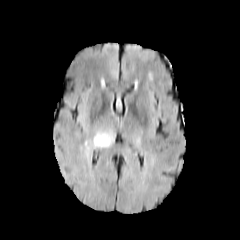
FLAIR MR.
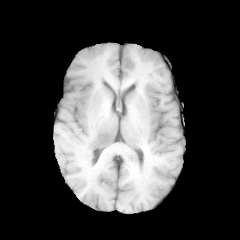
T1-weighted MRI.
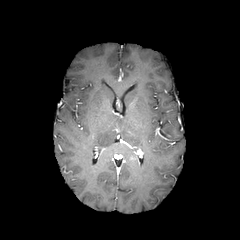
Post-contrast T1-weighted MRI.
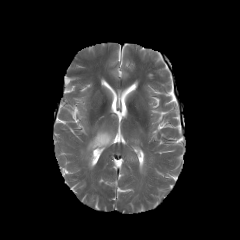
T2-weighted MR image.
240x240
Segmented structures:
* enhancing tumor: x1=129 y1=155 x2=137 y2=163
* edema: x1=86 y1=131 x2=113 y2=152